CT 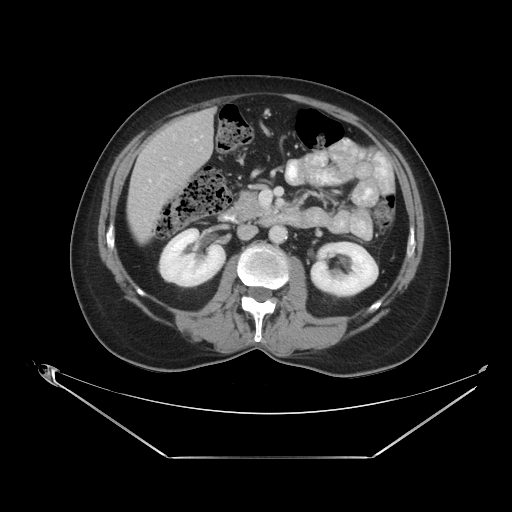 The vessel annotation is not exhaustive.
{
  "hepatic_vessel": [
    "x1=179, y1=162, x2=181, y2=165"
  ]
}